Slice index 66; CT slice

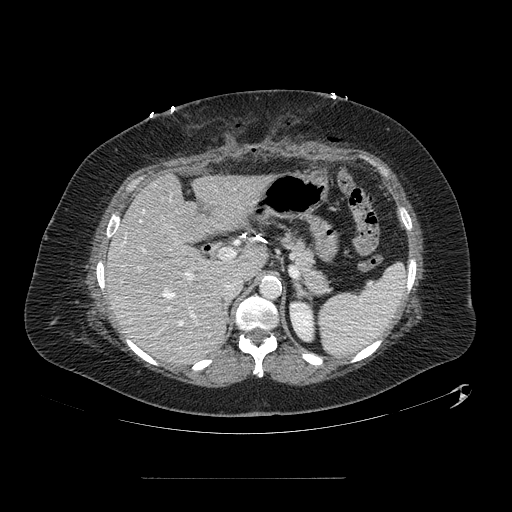
The pancreas lies within 279, 233, 330, 294.